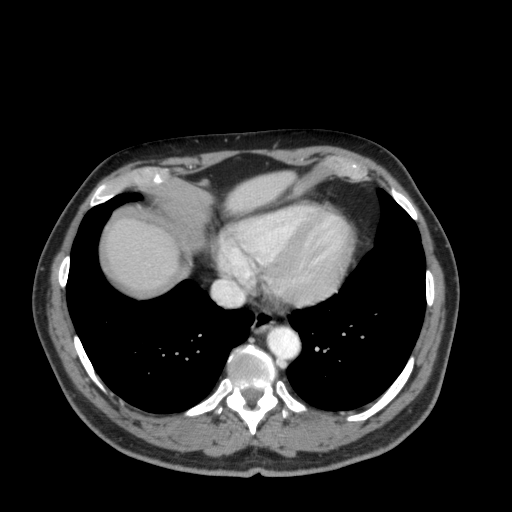

CT scan slice
• liver: (left=226, top=173, right=294, bottom=211), (left=105, top=217, right=178, bottom=290)